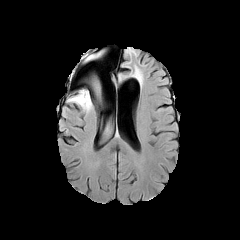
FLAIR magnetic resonance.
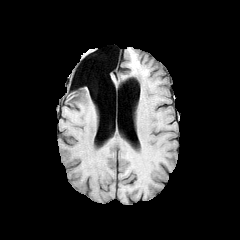
T1-weighted MR.
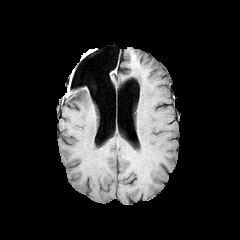
Same slice, post-contrast T1-weighted MR.
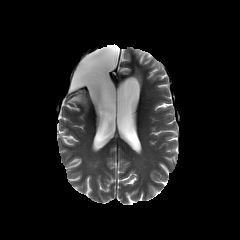
T2-weighted MR.
<segmentation>
  <edema>(x1=67, y1=89, x2=93, y2=113)</edema>
</segmentation>